Abdomen. CT image. Slice 485 of 547. 512x512.

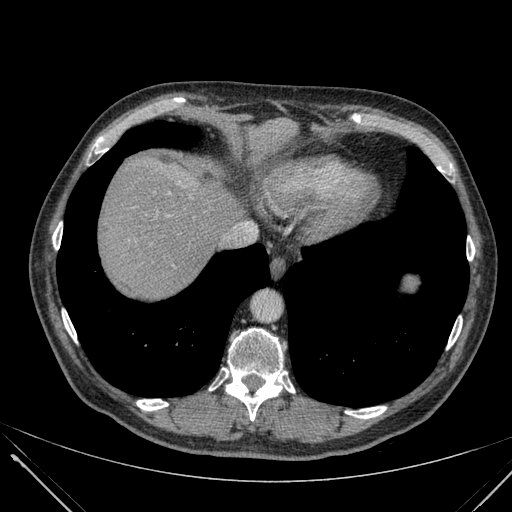
Liver = [245, 118, 298, 154], [99, 154, 263, 298].